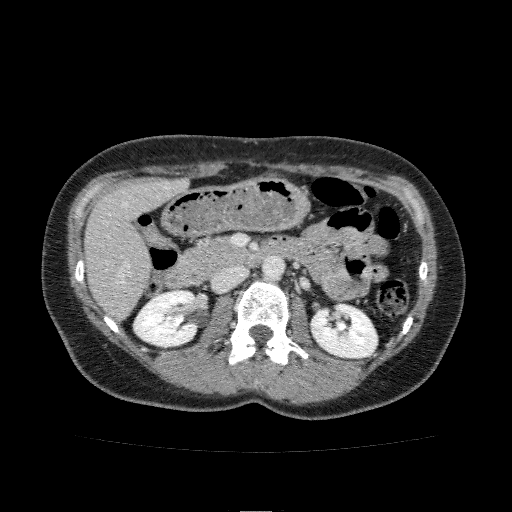 Computed tomography. 512x512.

2 kidney regions are bounded by [134,291,195,346], [311,304,377,357]. The liver lies within [84,178,188,319].